Abdomen. CT.

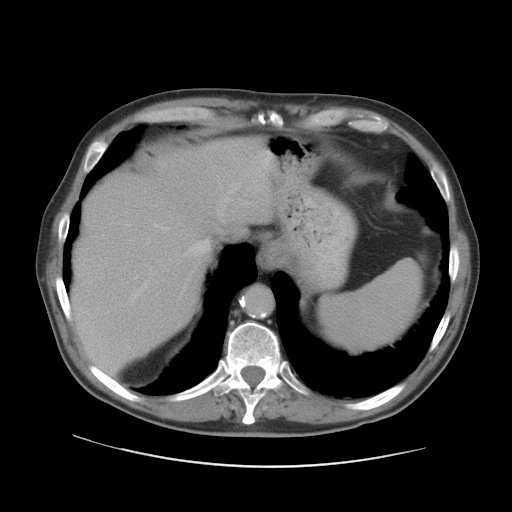

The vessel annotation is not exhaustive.
partial: true
liver_tumor:
  - <box>211,151,252,173</box>
hepatic_vessel:
  # 15 of 16 shown
  - <box>228,189,234,192</box>
  - <box>124,344,132,351</box>
  - <box>245,172,247,175</box>
  - <box>218,230,236,235</box>
  - <box>127,224,129,225</box>
  - <box>189,240,209,255</box>
  - <box>169,259,170,261</box>
  - <box>241,200,249,205</box>
  - <box>135,276,137,278</box>
  - <box>148,267,151,275</box>
  - <box>217,196,231,221</box>
  - <box>166,228,168,230</box>
  - <box>130,283,146,303</box>
  - <box>218,177,219,183</box>
  - <box>155,224,162,227</box>